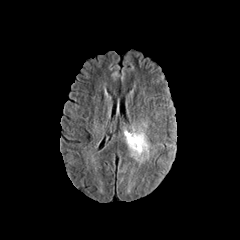
FLAIR MR image.
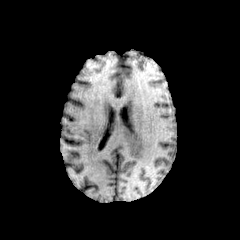
T1-weighted MR image.
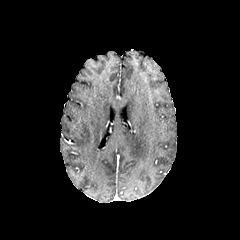
Same slice, post-contrast T1-weighted magnetic resonance.
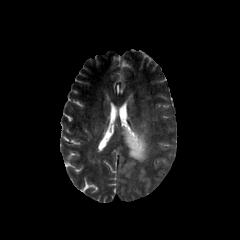
T2-weighted magnetic resonance.
Image size 240x240; Brain
Segmented structures:
• edema: (124, 122, 155, 165)